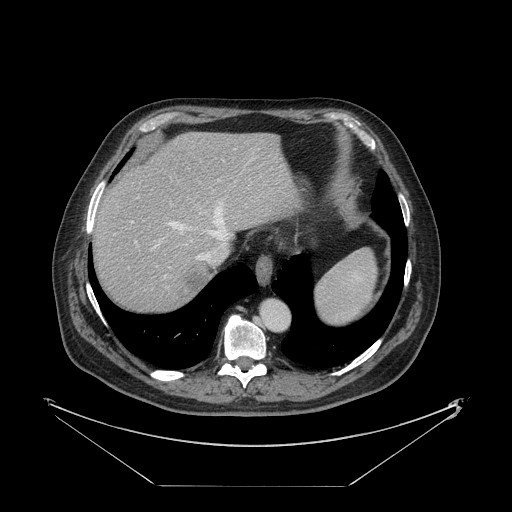 CT image | 512x512

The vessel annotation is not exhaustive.
<segmentation>
  <hepatic_vessel>(x1=214, y1=204, x2=221, y2=218), (x1=207, y1=253, x2=208, y2=255), (x1=134, y1=240, x2=136, y2=242)</hepatic_vessel>
  <liver_tumor>(x1=181, y1=264, x2=208, y2=291)</liver_tumor>
</segmentation>